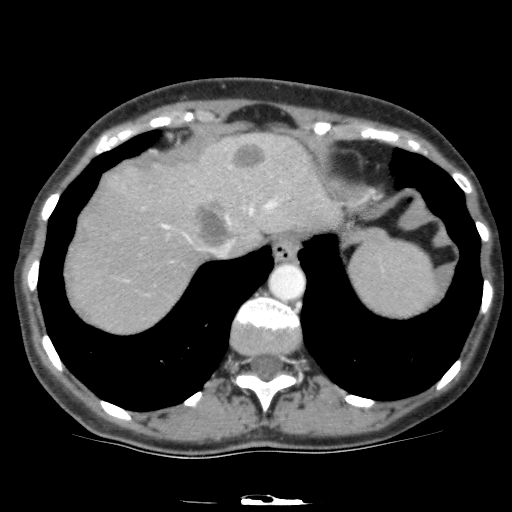 Computed tomography | 512x512 px

2 liver lesion regions are located at x1=231, y1=142, x2=266, y2=169; x1=192, y1=198, x2=234, y2=246. The liver is located at x1=65, y1=133, x2=344, y2=334.